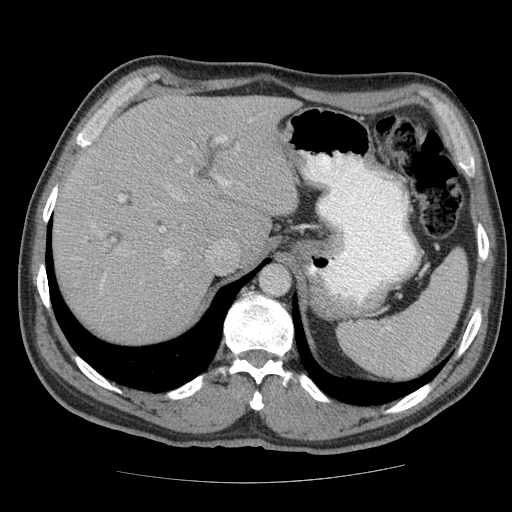
CT, Liver
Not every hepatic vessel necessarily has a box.
Hepatic vessel = 111, 239, 113, 240; 167, 184, 184, 200; 250, 119, 253, 121; 163, 249, 179, 263; 117, 195, 124, 201; 189, 145, 195, 153; 179, 285, 182, 287; 216, 138, 224, 142; 191, 169, 193, 173; 177, 158, 180, 161; 101, 275, 104, 283; 83, 239, 86, 241; 215, 177, 227, 185; 159, 227, 164, 232.